Field of view 439 mm wide, 0.80 mm slice spacing. CT.
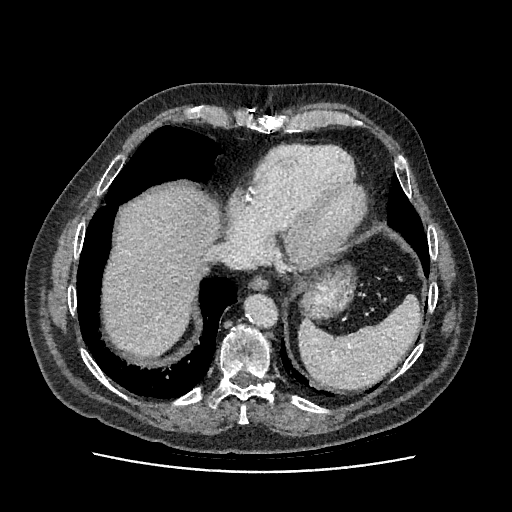
liver:
  - box=[102, 188, 217, 356]